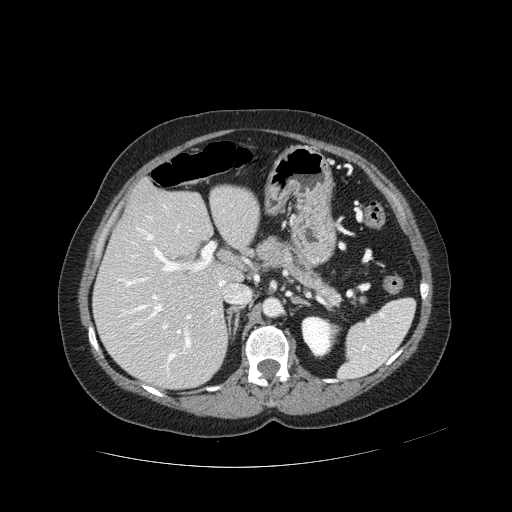 CT
pancreas:
  - left=257, top=237, right=340, bottom=305
pancreatic_tumor:
  - left=259, top=241, right=286, bottom=264